FLAIR magnetic resonance.
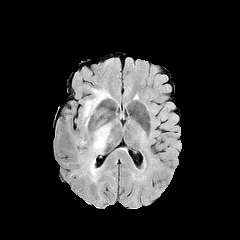
T1-weighted MR.
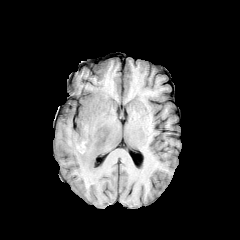
Post-contrast T1-weighted MR image.
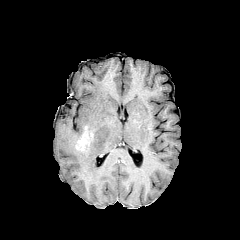
T2-weighted MR.
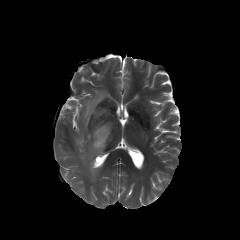
Head
Segmented structures:
- edema: <box>82,88,113,127</box>, <box>80,124,111,182</box>
- enhancing tumor: <box>75,133,88,150</box>